MR | Slice 16 of 29
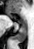
The posterior hippocampus is bounded by <bbox>13, 21, 26, 42</bbox>. 2 anterior hippocampus regions appear at <bbox>9, 15, 12, 17</bbox>, <bbox>22, 19, 23, 20</bbox>.